Slice index 80; Brain
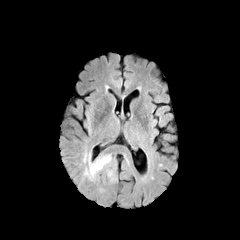
FLAIR magnetic resonance.
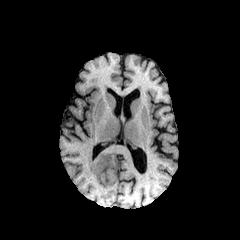
T1-weighted MR.
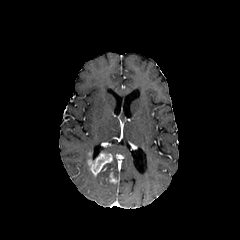
Post-contrast T1-weighted MR.
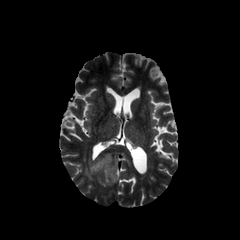
Same slice, T2-weighted MR image.
- edema: l=83, t=167, r=96, b=181
- enhancing tumor: l=87, t=152, r=113, b=175